FLAIR MRI.
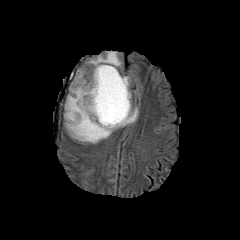
T1-weighted MR image.
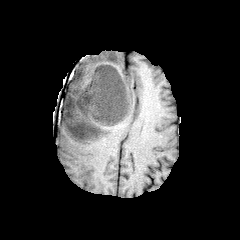
Post-contrast T1-weighted magnetic resonance.
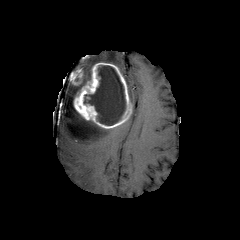
T2-weighted MR image.
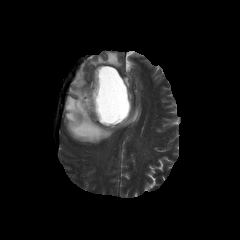
240x240
Annotated regions:
- non-enhancing tumor core: {"x1": 89, "y1": 66, "x2": 126, "y2": 125}
- enhancing tumor: {"x1": 73, "y1": 62, "x2": 132, "y2": 128}, {"x1": 72, "y1": 62, "x2": 86, "y2": 85}
- edema: {"x1": 64, "y1": 51, "x2": 138, "y2": 143}, {"x1": 122, "y1": 75, "x2": 132, "y2": 105}